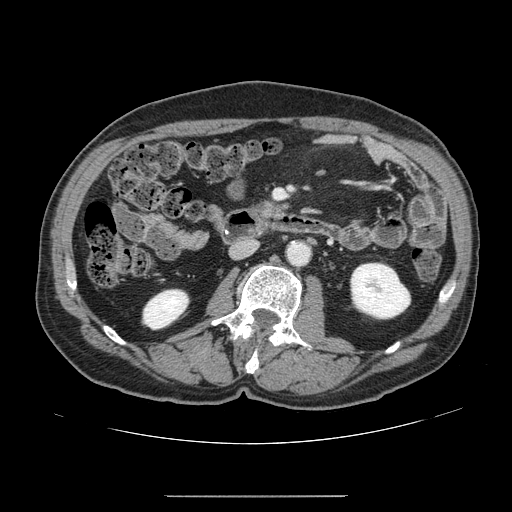 CT slice, Abdomen
- pancreas: bbox=[252, 200, 283, 211]